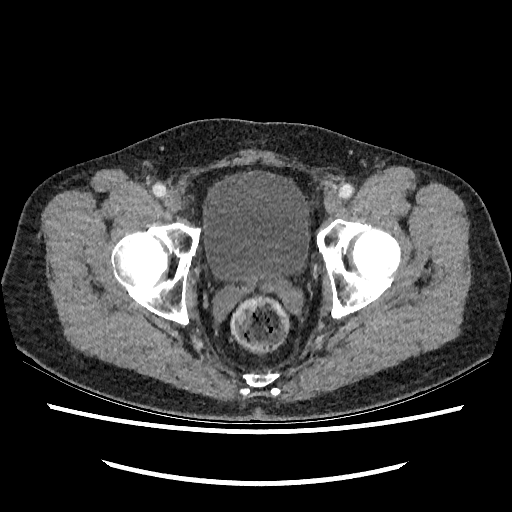
CT slice

{
  "urinary_bladder": [
    "201:170:310:283"
  ]
}